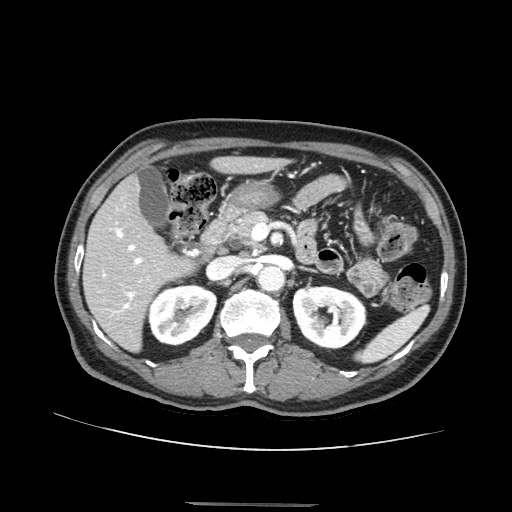 CT slice
{
  "pancreas": [
    "bbox=[236, 212, 267, 240]"
  ]
}